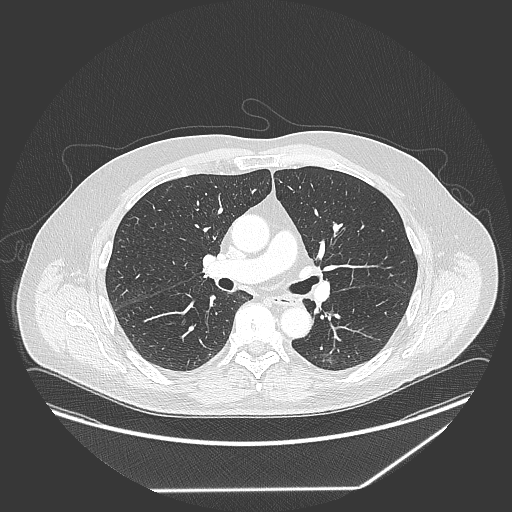 CT slice; Lung
Annotated regions:
- lung tumor: [319, 354, 332, 363]